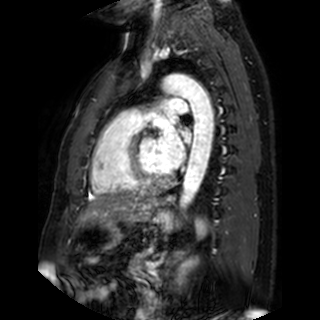

MR image | Heart
3 left atrium regions are bounded by <box>158,122,184,169</box>, <box>184,131,192,142</box>, <box>168,113,178,122</box>.